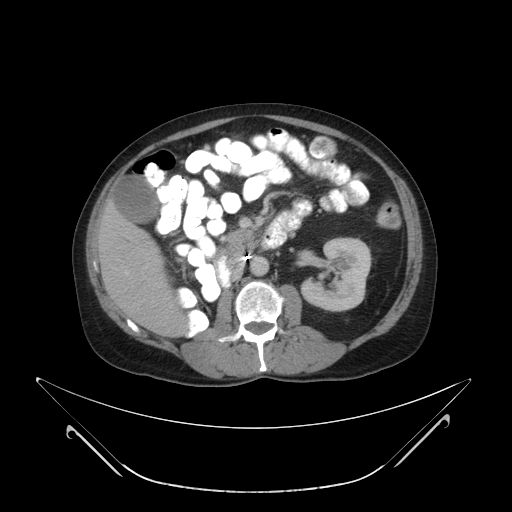
CT | 512x512

pancreas: box(217, 228, 258, 283)